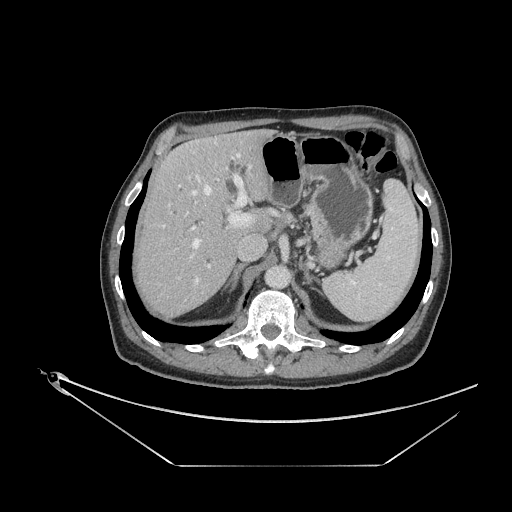
512x512, CT image
Pancreas: <bbox>306, 206, 328, 241</bbox>.